Slice 19 of 20. Image size 320x320. Pelvis.
T2-weighted magnetic resonance.
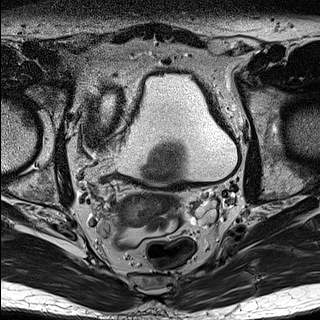
ADC MR.
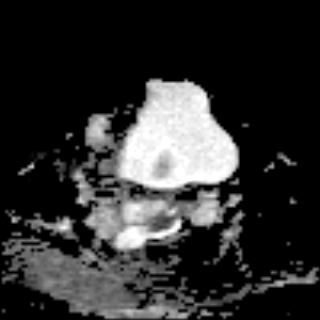
prostate_transition_zone:
  - x1=153 y1=157 x2=170 y2=174